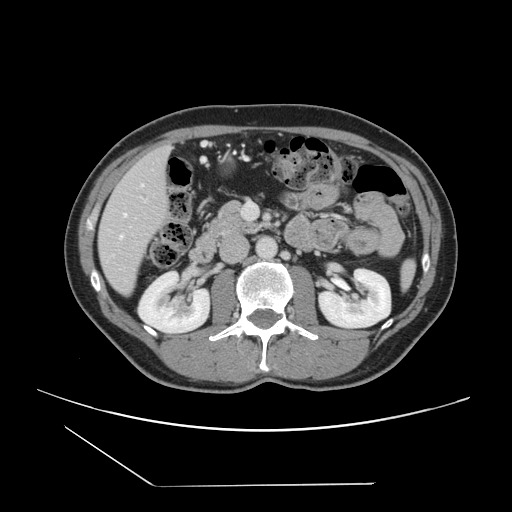
Computed tomography
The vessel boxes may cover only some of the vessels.
2 hepatic vessel regions appear at l=111, t=255, r=113, b=256; l=142, t=198, r=145, b=201.